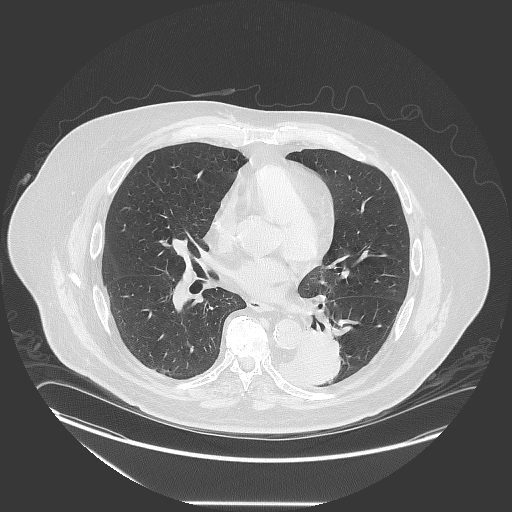 CT
{"lung_tumor": ["[279,324,345,385]"]}